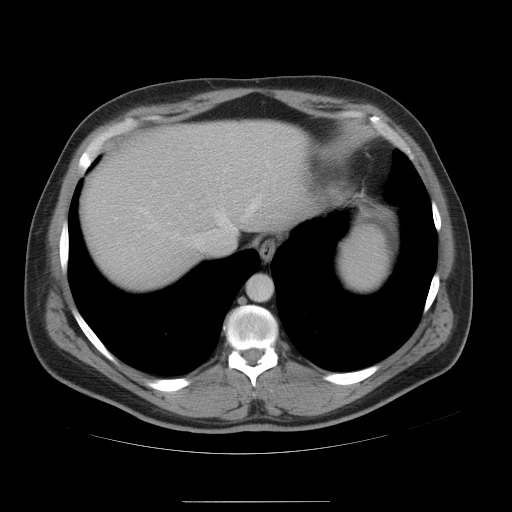
CT scan slice
The spleen is located at l=338, t=227, r=388, b=291.